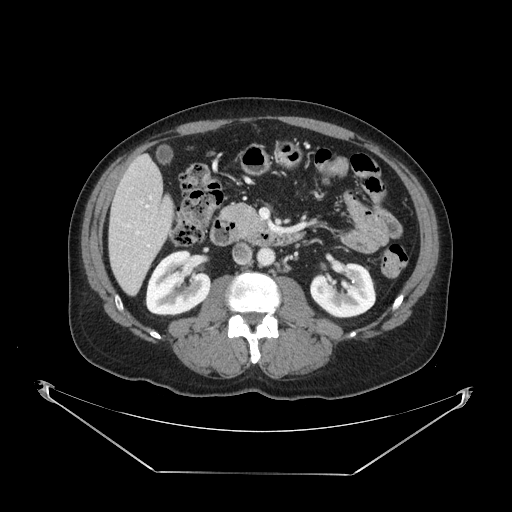
CT scan slice
pancreas:
  - l=221, t=203, r=268, b=232